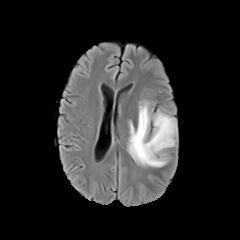
FLAIR MRI.
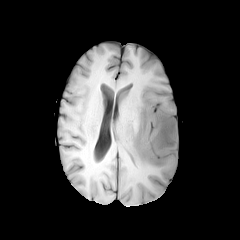
T1-weighted MRI of the same slice.
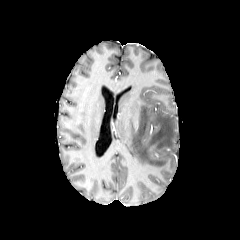
Same slice, post-contrast T1-weighted MR image.
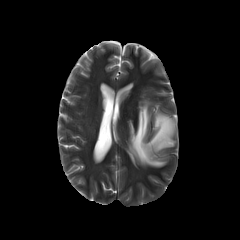
T2-weighted MR image.
Head; Image size 240x240
The edema is located at region(126, 98, 178, 168).